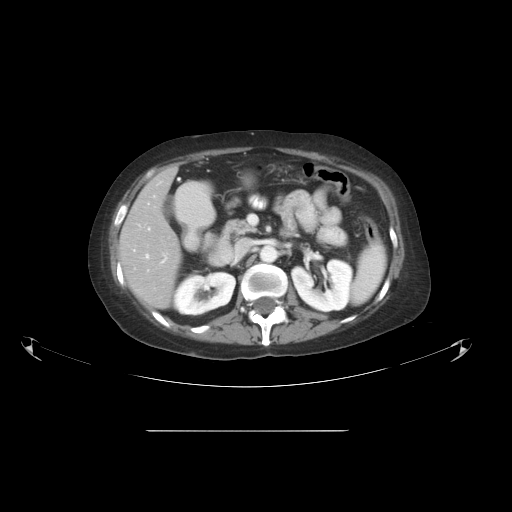

512x512 px | Computed tomography

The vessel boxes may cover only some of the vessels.
7 hepatic vessel regions are located at box=[161, 253, 166, 262]; box=[133, 250, 135, 251]; box=[146, 254, 148, 258]; box=[153, 195, 155, 197]; box=[175, 292, 178, 307]; box=[148, 228, 150, 230]; box=[158, 182, 161, 183].